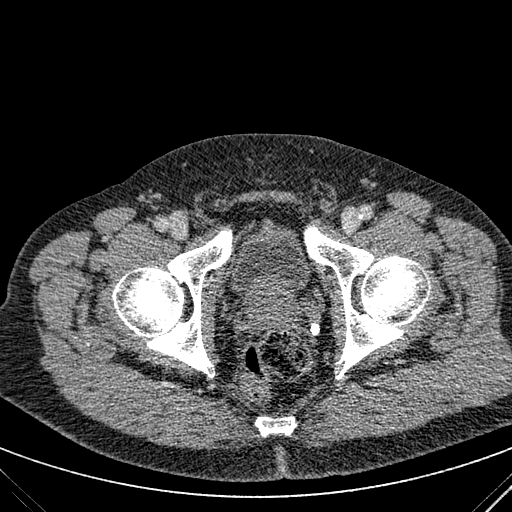
Computed tomography.

Urinary bladder = region(223, 220, 315, 305).